Slice 429/781; CT 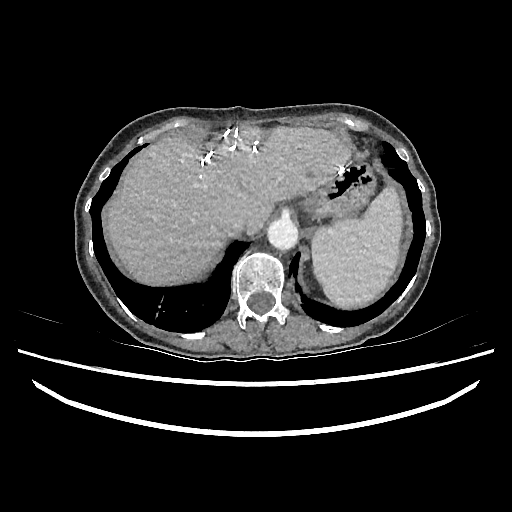

The liver lies within x1=109 y1=127 x2=349 y2=283.